FLAIR MR.
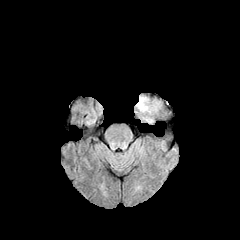
T1-weighted MR image.
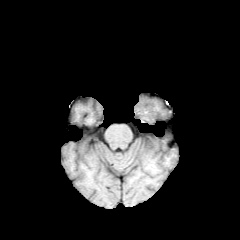
Post-contrast T1-weighted MR image.
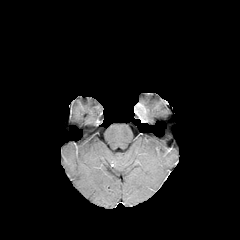
T2-weighted magnetic resonance.
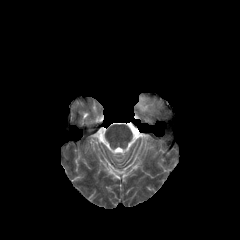
240x240 px
edema: bbox(138, 95, 161, 115) | non-enhancing tumor core: bbox(137, 101, 151, 121)